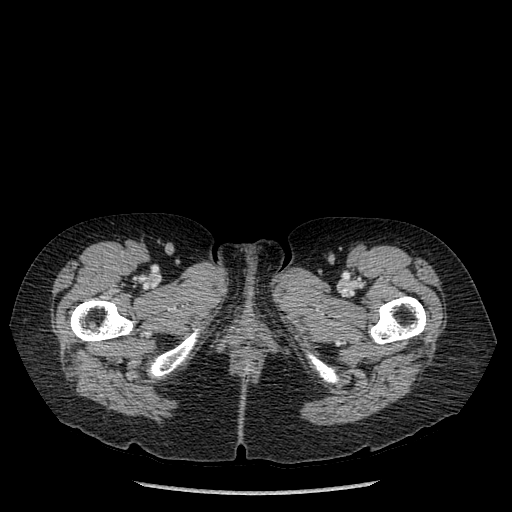 CT scan slice, 512x512 px

4 bone regions are bounded by box=[308, 353, 338, 382]; box=[148, 328, 199, 377]; box=[369, 296, 426, 344]; box=[70, 298, 132, 343].